Brain; 240x240
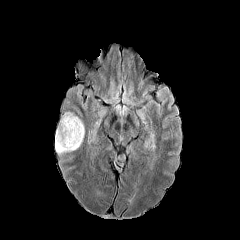
FLAIR MR.
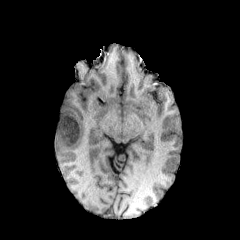
T1-weighted MR.
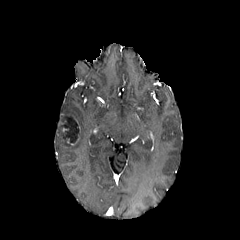
Post-contrast T1-weighted MR image.
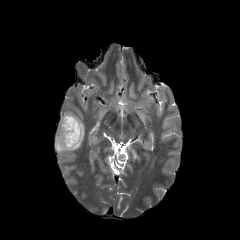
T2-weighted magnetic resonance.
non-enhancing tumor core: rect(57, 115, 80, 146) | edema: rect(55, 116, 85, 155)